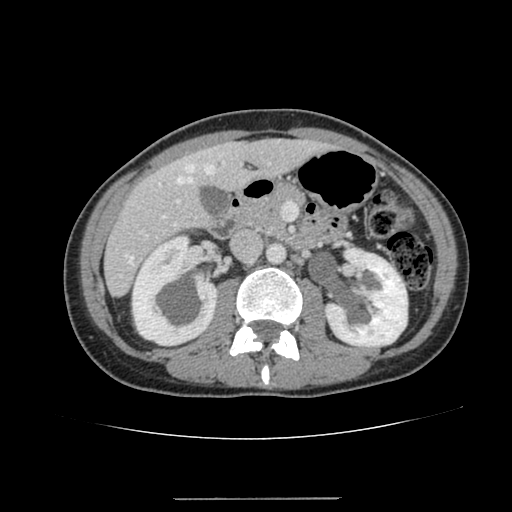 CT image. Abdomen. Image size 512x512.

Liver: [104,138,336,296].
Kidney: [326,249,407,346], [132,237,215,345].